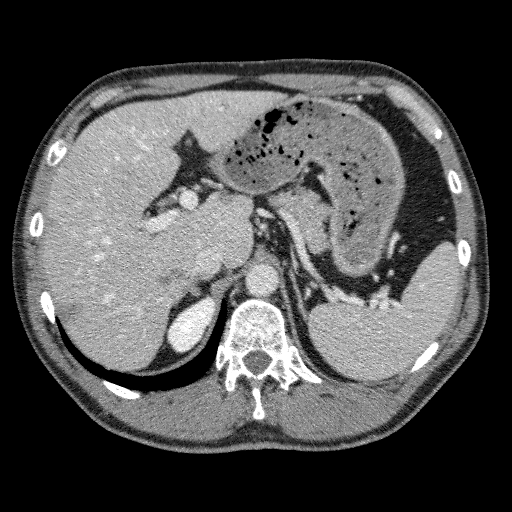

Liver. CT scan slice.
focal_liver_lesion:
  - 215:193:235:206
  - 57:300:81:327
  - 156:267:186:287
  - 46:216:57:227
kidney:
  - 168:298:214:351
liver:
  - 42:90:287:369